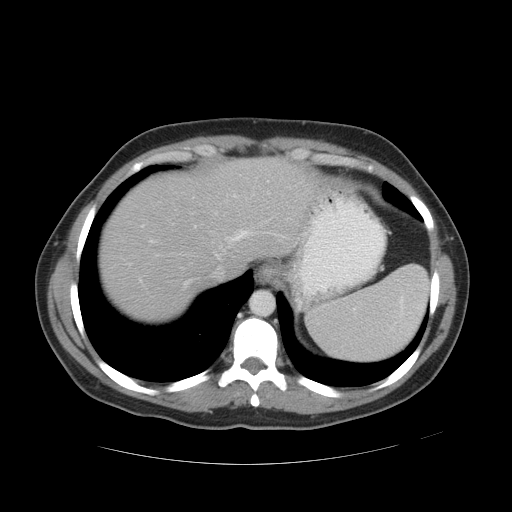
Liver; CT image

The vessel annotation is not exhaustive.
hepatic vessel: (226,229,253,247), (185,281,186,283), (233,194,234,196), (149,240,156,242), (219,244,221,247), (129,263,130,264), (194,225,196,227), (216,254,220,259), (141,225,143,227), (139,279,141,281), (223,250,225,253)